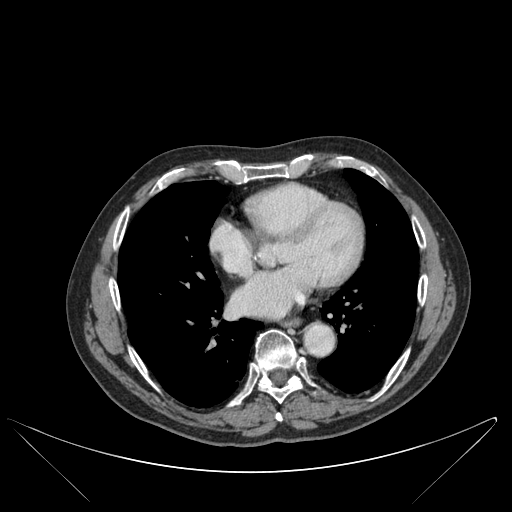
Thorax | CT scan slice
Bone: [229, 330, 306, 405], [418, 275, 427, 304], [113, 208, 128, 248], [129, 348, 153, 385], [210, 156, 312, 182], [377, 350, 409, 396], [412, 217, 425, 247], [156, 169, 182, 189], [109, 279, 119, 309].
Lung: [118, 181, 263, 406], [317, 168, 418, 392].